FLAIR MR.
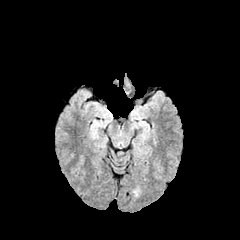
T1-weighted magnetic resonance.
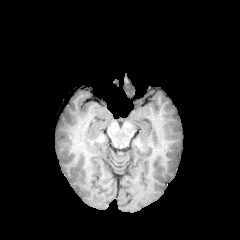
Post-contrast T1-weighted MR.
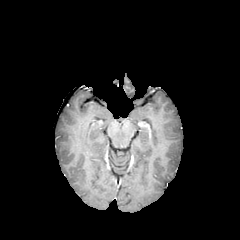
T2-weighted MRI.
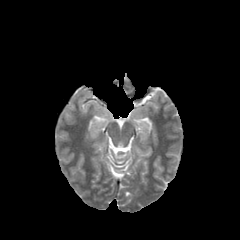
Brain.
{
  "edema": [
    "box(132, 111, 141, 124)",
    "box(93, 108, 109, 134)"
  ]
}